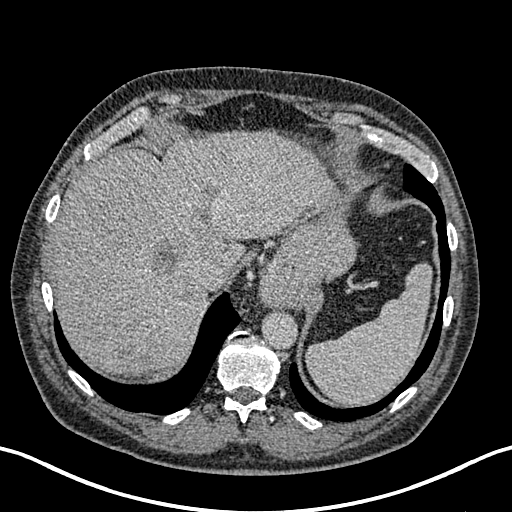 512x512 px, CT

<segmentation>
  <liver_lesion>[115,343,134,369], [191,205,212,227], [248,157,256,166], [166,280,203,303], [149,236,215,277]</liver_lesion>
  <liver>[50,130,321,374]</liver>
</segmentation>